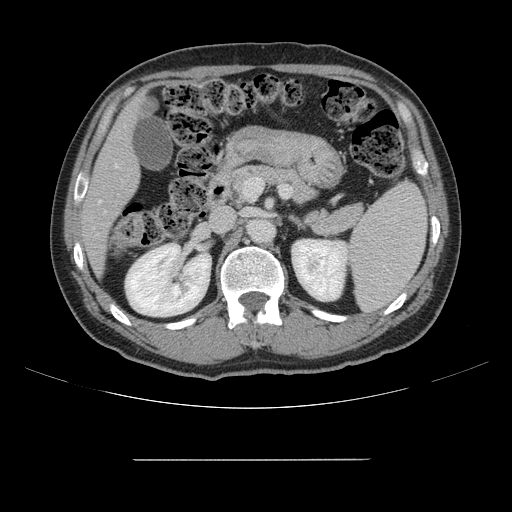
CT image. 512x512 px. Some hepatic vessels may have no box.
3 hepatic vessel regions are located at 116 165 117 167, 99 200 100 202, 104 211 105 212.